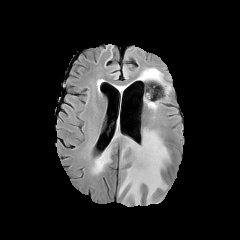
FLAIR MRI.
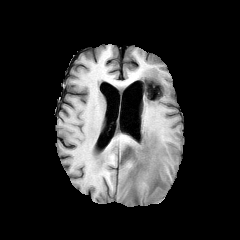
T1-weighted MRI.
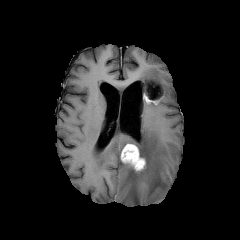
Post-contrast T1-weighted MR of the same slice.
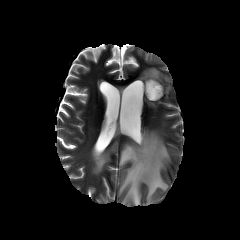
Same slice, T2-weighted MR image.
Head
<segmentation>
  <non-enhancing_tumor_core>128, 146, 147, 181</non-enhancing_tumor_core>
  <enhancing_tumor>121, 144, 145, 171</enhancing_tumor>
  <edema>118, 129, 169, 205; 140, 68, 162, 83; 144, 97, 156, 109; 93, 144, 116, 173</edema>
</segmentation>